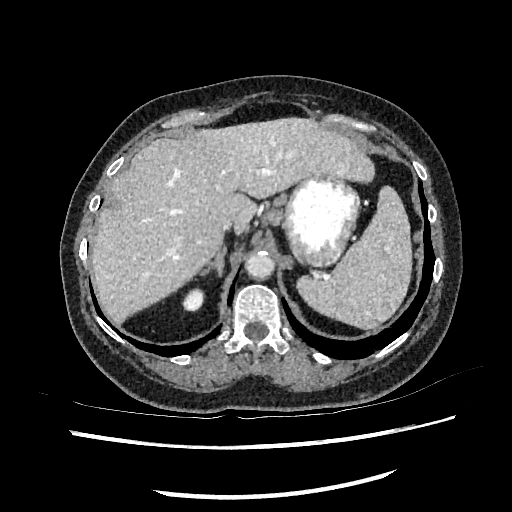
512x512 | CT image
liver: (left=91, top=117, right=374, bottom=323) | kidney: (left=184, top=292, right=201, bottom=309)